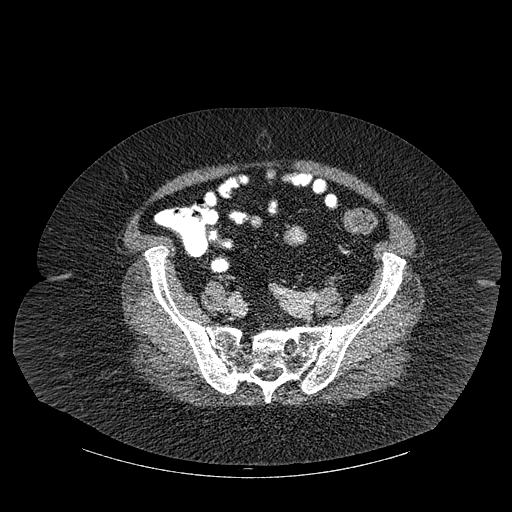
Computed tomography, Image size 512x512
Bone: bbox=[145, 246, 405, 402].